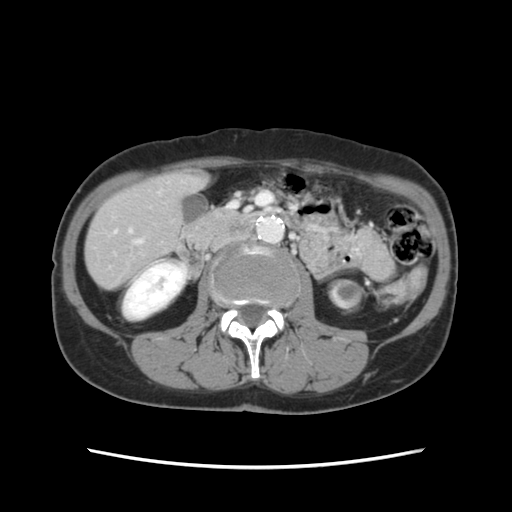

CT slice; Liver; Image size 512x512
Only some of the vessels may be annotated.
<segmentation>
  <hepatic_vessel>135 240 139 242, 129 230 131 232</hepatic_vessel>
</segmentation>